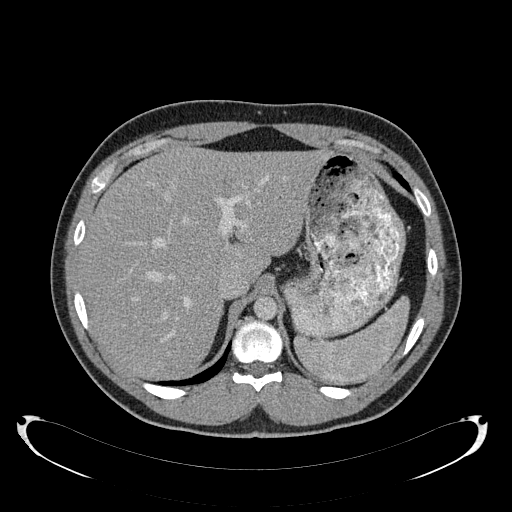 CT image | Abdomen
The liver is located at 79, 145, 332, 377.